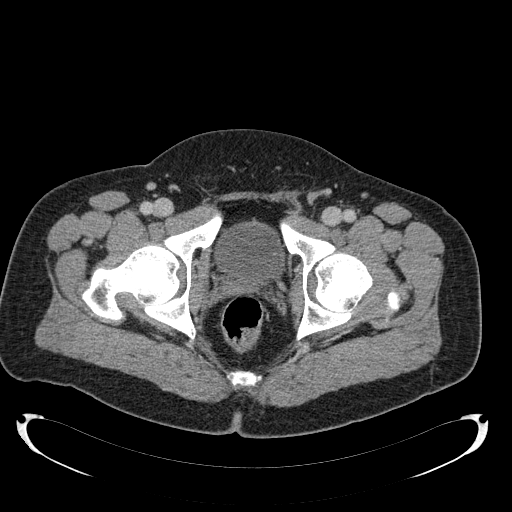

CT scan slice. 512x512. urinary_bladder:
  - (x1=214, y1=221, x2=285, y2=297)